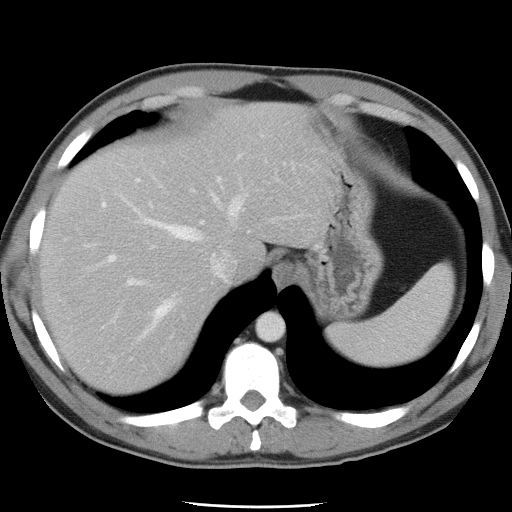 Abdomen, CT scan slice

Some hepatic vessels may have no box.
Annotated regions:
- hepatic vessel: [x1=211, y1=192, x2=219, y2=204], [x1=139, y1=297, x2=175, y2=339], [x1=107, y1=254, x2=116, y2=262], [x1=101, y1=201, x2=106, y2=207], [x1=137, y1=180, x2=138, y2=181], [x1=225, y1=194, x2=245, y2=223], [x1=121, y1=196, x2=203, y2=241], [x1=200, y1=221, x2=203, y2=225], [x1=126, y1=278, x2=145, y2=285], [x1=217, y1=178, x2=218, y2=179], [x1=211, y1=253, x2=228, y2=280]